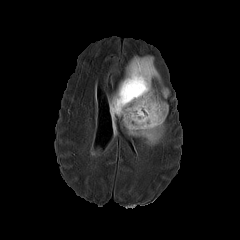
FLAIR MR.
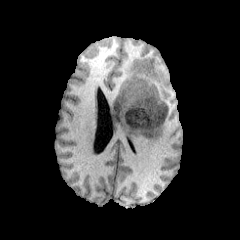
T1-weighted MR image of the same slice.
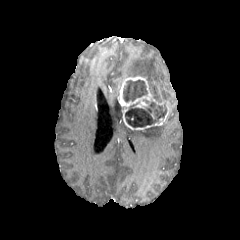
Post-contrast T1-weighted MR.
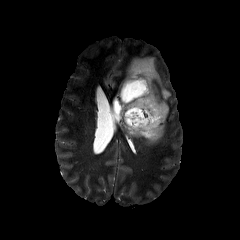
T2-weighted MR.
Image size 240x240
non-enhancing tumor core: 153,91,161,102; 122,79,147,103; 125,102,168,127 | enhancing tumor: 118,76,170,129 | edema: 126,56,170,98; 109,88,125,131; 124,122,165,146